MR. Cardiac.

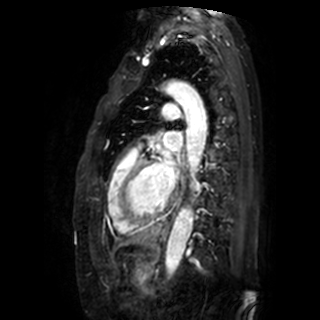

left_atrium:
  - bbox=[159, 159, 174, 188]
  - bbox=[163, 132, 181, 150]